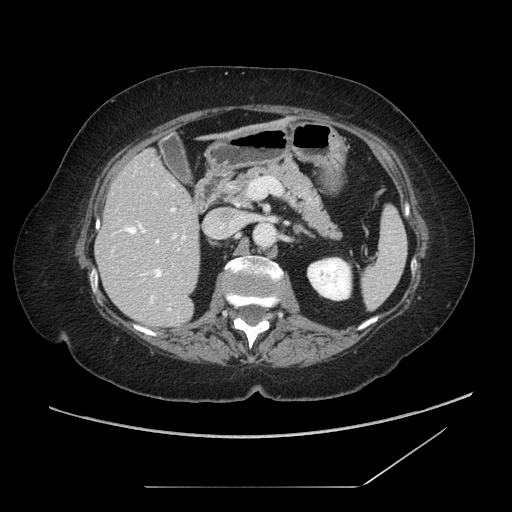 CT slice.

pancreas: [216, 154, 342, 240]